CT slice

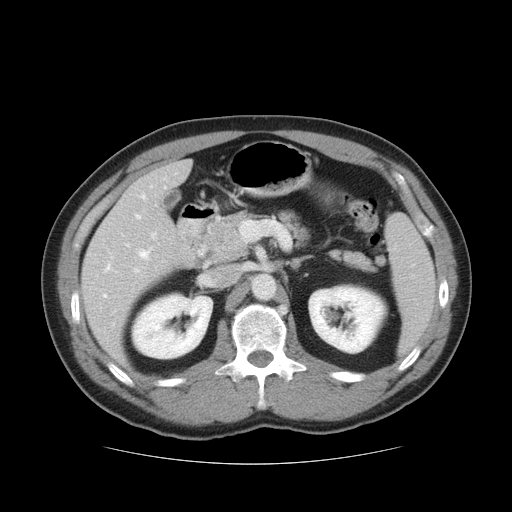

The pancreatic tumor is at box=[206, 220, 248, 260]. 4 pancreas regions are bounded by box=[281, 213, 306, 244]; box=[223, 214, 247, 234]; box=[205, 243, 229, 262]; box=[334, 250, 373, 271].